Computed tomography | Abdomen | Image size 512x512 | Slice 382 of 689
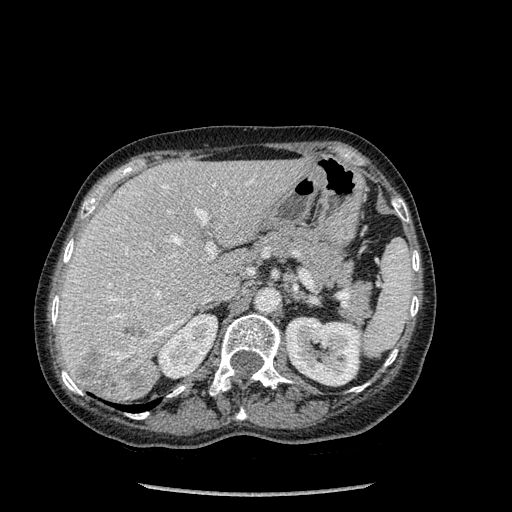

{
  "lung": [
    "(117, 401, 156, 412)"
  ],
  "kidney": [
    "(286, 318, 360, 385)",
    "(159, 314, 217, 378)"
  ],
  "focal_liver_lesion": [
    "(124, 325, 147, 336)",
    "(123, 366, 143, 389)",
    "(76, 347, 118, 393)"
  ],
  "liver": [
    "(59, 159, 310, 402)",
    "(76, 378, 93, 392)"
  ],
  "bone": [
    "(210, 313, 292, 395)",
    "(392, 198, 408, 221)",
    "(384, 349, 397, 366)",
    "(63, 239, 74, 262)",
    "(62, 370, 82, 394)",
    "(236, 408, 246, 419)",
    "(409, 296, 418, 316)",
    "(51, 295, 59, 325)",
    "(349, 383, 369, 392)",
    "(167, 385, 185, 397)",
    "(81, 202, 95, 218)",
    "(410, 250, 419, 271)",
    "(126, 412, 148, 419)"
  ]
}